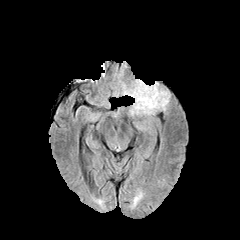
FLAIR MR image.
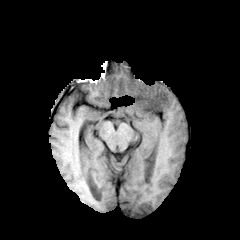
T1-weighted MR.
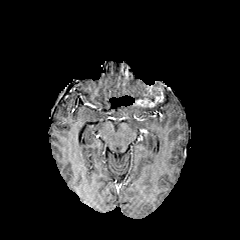
Same slice, post-contrast T1-weighted MRI.
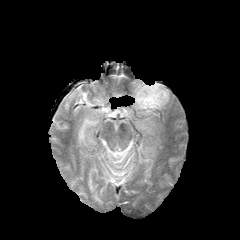
T2-weighted MR.
Image size 240x240
Edema: 135,86,170,114; 129,79,145,99.
Enhancing tumor: 136,83,164,107.